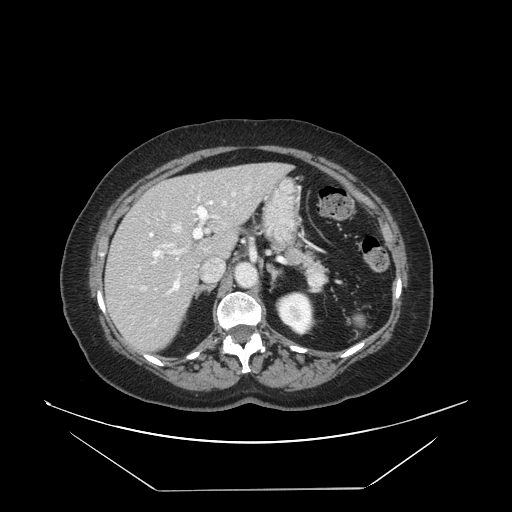

Abdomen; CT image

Pancreas: (272, 240, 329, 290).